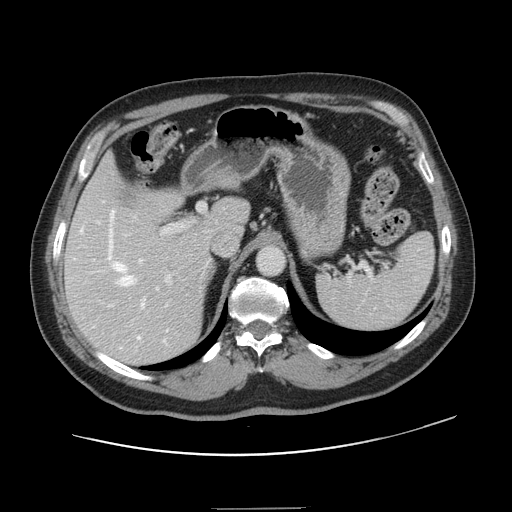

Abdomen | 512x512 | CT
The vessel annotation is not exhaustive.
Annotated regions:
* hepatic vessel: 141,297,145,307; 108,232,112,259; 110,210,113,217; 161,232,163,234; 97,221,98,223; 120,275,136,285; 109,305,112,306; 139,259,141,263; 166,277,170,283; 80,226,83,232; 114,263,126,272; 156,288,158,289; 137,336,140,339; 163,339,165,342